512x512 px; Slice 33 of 61; CT; Liver 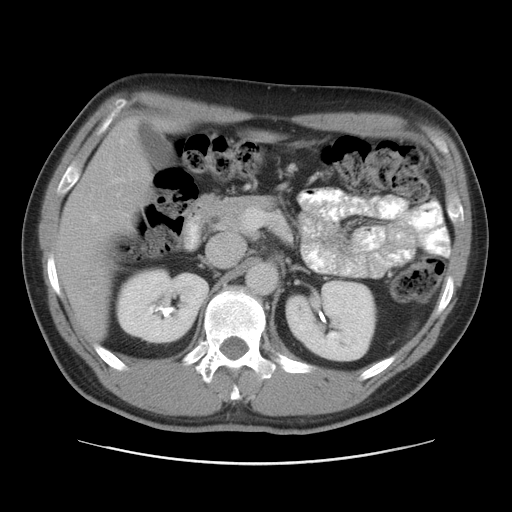

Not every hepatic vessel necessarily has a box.
Hepatic vessel = (left=93, top=215, right=97, bottom=220), (left=120, top=140, right=122, bottom=142).